FLAIR MR image.
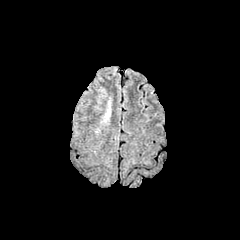
T1-weighted MR.
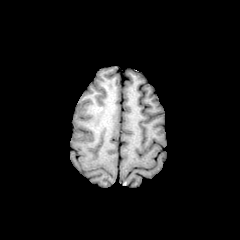
Post-contrast T1-weighted MRI.
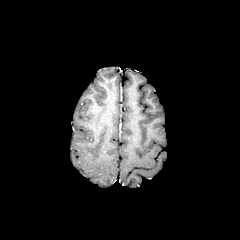
T2-weighted MR.
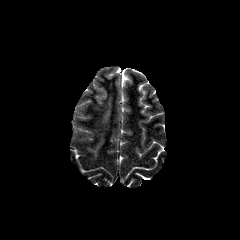
Image size 240x240
edema: box(102, 101, 111, 124)